MR, 35x52
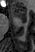 anterior hippocampus: rect(10, 7, 25, 21) | posterior hippocampus: rect(22, 21, 24, 22)